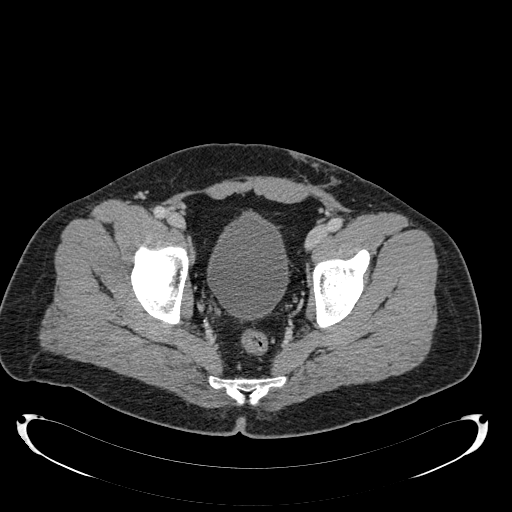 CT scan slice; 512x512
{"urinary_bladder": ["[207,216,288,320]"]}